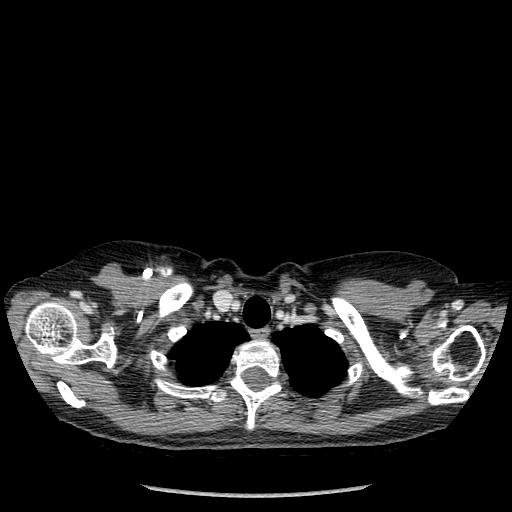 Computed tomography; Image size 512x512

Bone: 428 386 469 404, 348 363 362 384, 332 297 422 397, 155 379 226 401, 57 381 85 407, 167 325 186 341, 150 350 166 370, 325 328 343 343, 431 325 485 382, 25 301 116 368, 228 339 281 429, 158 282 192 319.
Lung: 169 296 270 385, 272 324 347 396.